Abdomen | Field of view 438x438 mm | Computed tomography

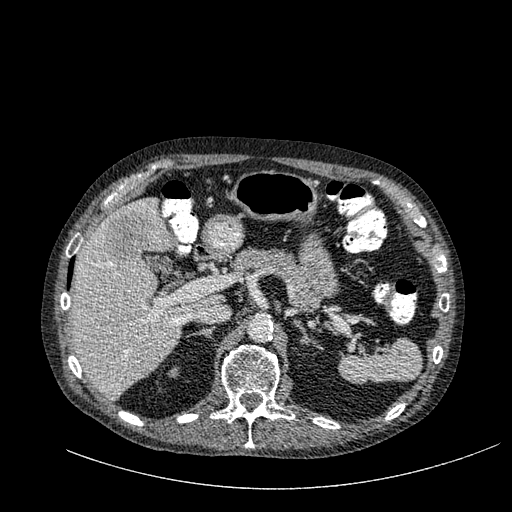

Findings:
* liver lesion: [104, 210, 153, 263]
* liver: [71, 197, 224, 398]